Computed tomography; Field of view 346x346 mm

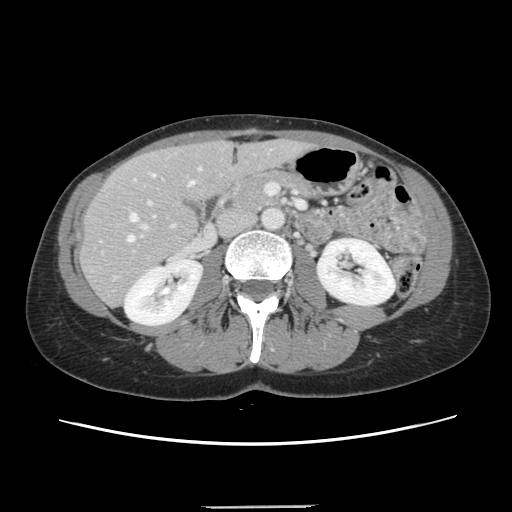

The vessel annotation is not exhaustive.
9 hepatic vessel regions are located at box(152, 174, 154, 176); box(134, 179, 135, 180); box(130, 213, 136, 221); box(141, 225, 146, 228); box(147, 201, 151, 203); box(127, 236, 133, 241); box(198, 167, 200, 169); box(188, 181, 194, 185); box(171, 225, 174, 226).